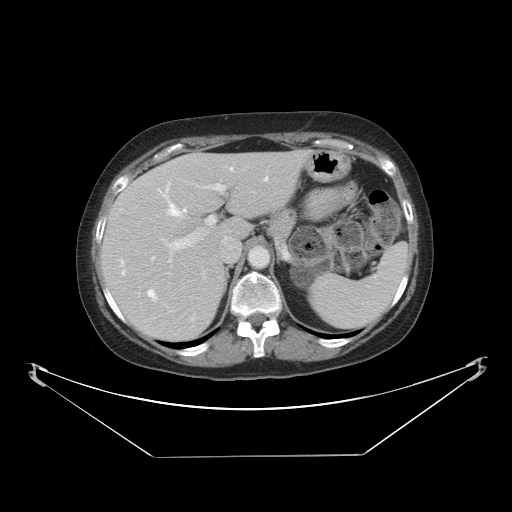 CT; Abdomen

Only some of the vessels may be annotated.
12 hepatic vessel regions are bounded by region(208, 184, 224, 190); region(151, 257, 153, 259); region(121, 260, 123, 265); region(122, 271, 124, 274); region(230, 167, 232, 170); region(147, 290, 155, 297); region(264, 177, 267, 180); region(169, 204, 186, 215); region(169, 238, 188, 249); region(158, 189, 161, 192); region(162, 185, 169, 198); region(206, 216, 215, 224).